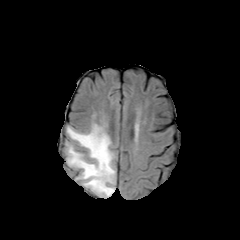
FLAIR MR.
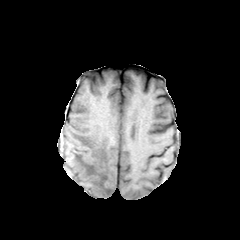
Same slice, T1-weighted MRI.
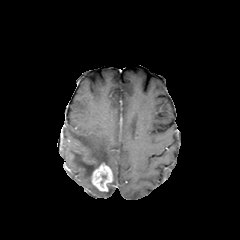
Same slice, post-contrast T1-weighted MR.
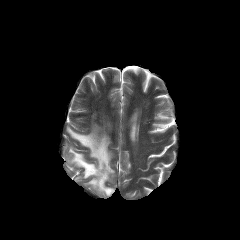
T2-weighted MRI.
Segmented structures:
* edema: x1=64, y1=124, x2=115, y2=197
* enhancing tumor: x1=91, y1=162, x2=113, y2=191